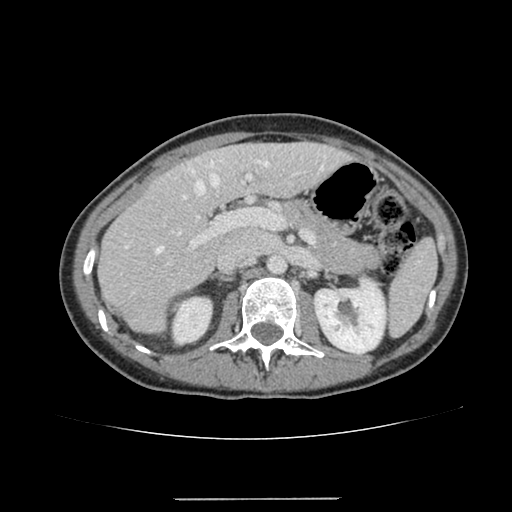 Computed tomography
liver:
  - bbox(97, 142, 348, 332)
kidney:
  - bbox(314, 279, 385, 353)
  - bbox(173, 298, 211, 343)